Abdomen. CT scan slice.
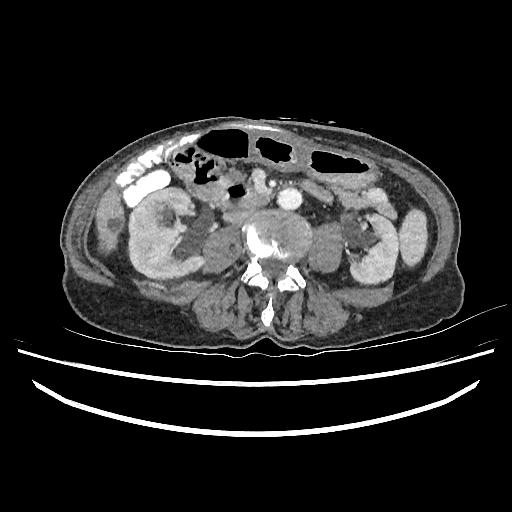
Kidney at (350,214,398,283), (129,188,204,278).
Liver at (97,187,123,251).
Hepatic lesion at (109,218,122,229).